CT; Field of view 359x359 mm; Slice index 25
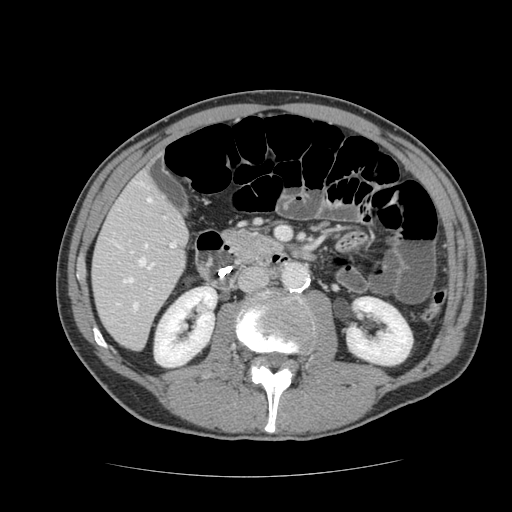
Pancreas = <box>223,227,280,267</box>.